Computed tomography; Image width 360 mm
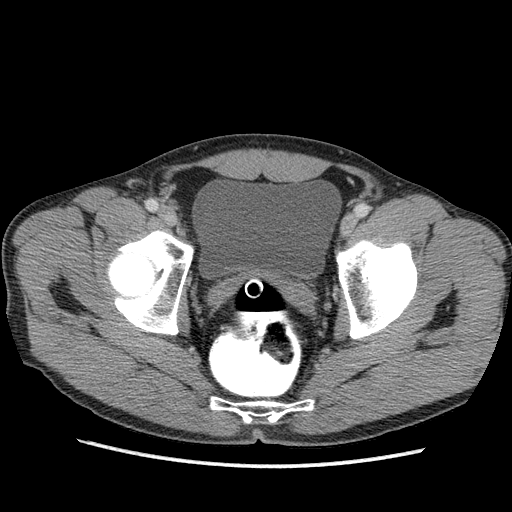 Annotated regions:
• urinary bladder: box=[192, 179, 341, 283]